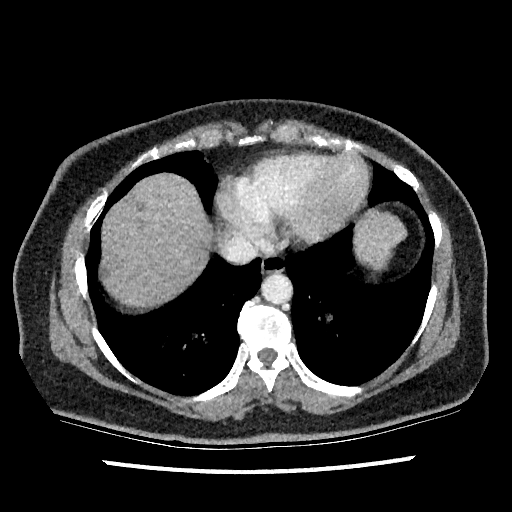

512x512; CT image

Segmented structures:
• liver: bbox(102, 174, 208, 306); bbox(355, 213, 405, 266)
• focal liver lesion: bbox(137, 202, 144, 210); bbox(102, 269, 108, 277)